Head, 240x240, Slice 71/155
FLAIR MR.
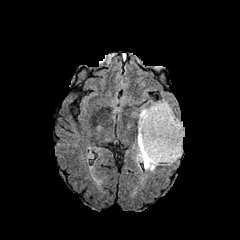
T1-weighted MRI.
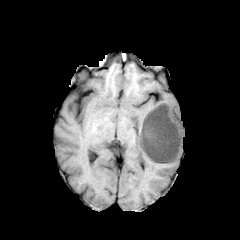
Post-contrast T1-weighted MR.
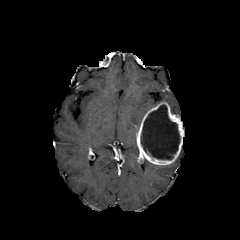
T2-weighted MR image.
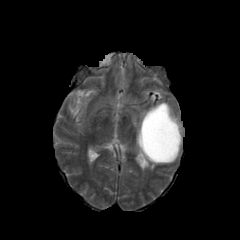
non-enhancing tumor core: 141 105 179 159 | enhancing tumor: 136 102 184 165 | edema: 132 103 156 125, 143 160 159 171